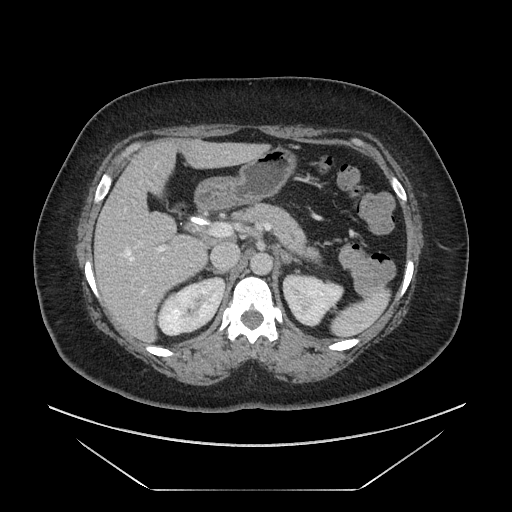 512x512 px. CT slice.
Annotated regions:
- pancreas: {"x1": 238, "y1": 204, "x2": 318, "y2": 259}